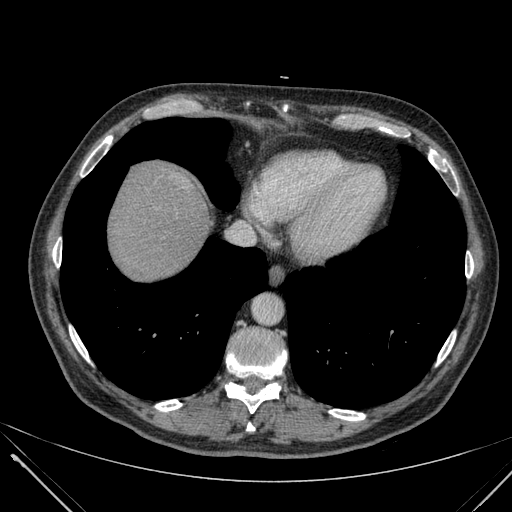 CT

<segmentation>
  <liver>box=[108, 161, 213, 281]</liver>
</segmentation>